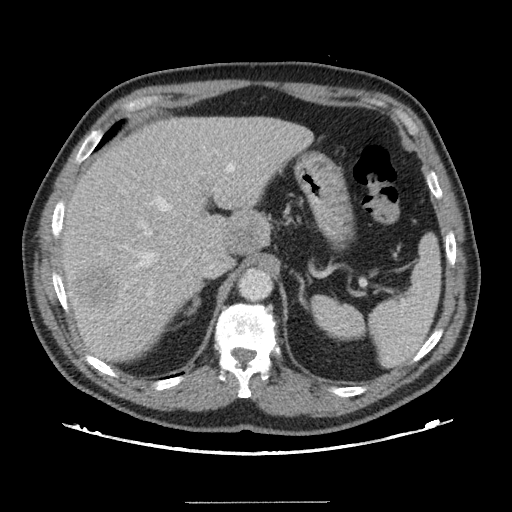

CT | Abdomen | 512x512

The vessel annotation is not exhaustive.
{
  "hepatic_vessel": [
    "<bbox>110, 232, 115, 235</bbox>",
    "<bbox>227, 163, 234, 171</bbox>",
    "<bbox>136, 217, 152, 236</bbox>",
    "<bbox>146, 278, 155, 302</bbox>",
    "<bbox>132, 251, 153, 266</bbox>",
    "<bbox>151, 196, 170, 210</bbox>",
    "<bbox>158, 266, 164, 268</bbox>",
    "<bbox>155, 275, 156, 276</bbox>",
    "<bbox>162, 158, 169, 166</bbox>"
  ],
  "liver_tumor": [
    "<bbox>72, 268, 119, 311</bbox>"
  ]
}